512x512 | Computed tomography

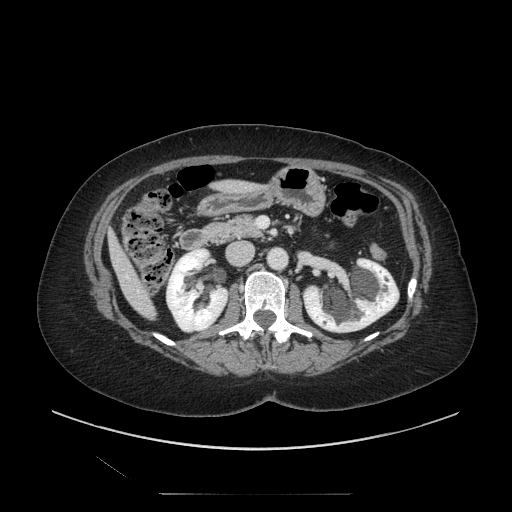 pancreas:
  - [210,215,263,244]